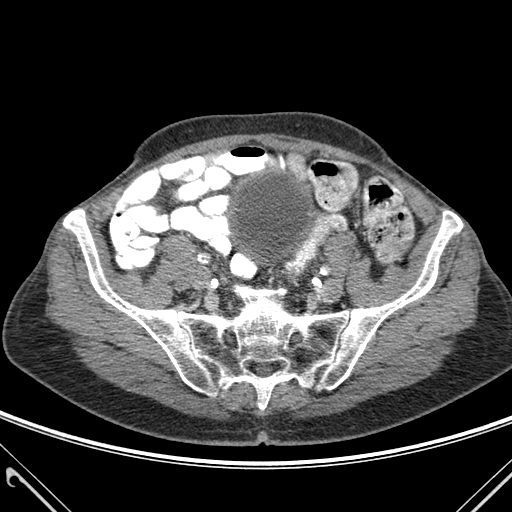

CT image
The bone is located at [63,209,462,409].